Computed tomography. 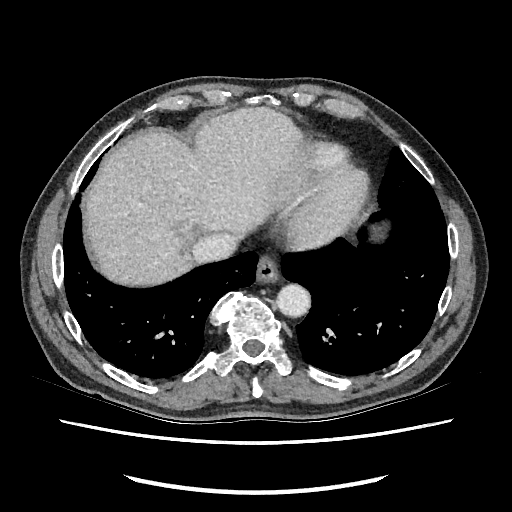

Segmented structures:
* liver lesion: [x1=178, y1=223, x2=206, y2=247]
* liver: [x1=87, y1=109, x2=298, y2=285]